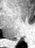 Hippocampus; MR
<segmentation>
  <posterior_hippocampus><bbox>14, 38, 15, 40</bbox></posterior_hippocampus>
</segmentation>